Field of view 240x240 mm.
FLAIR MR.
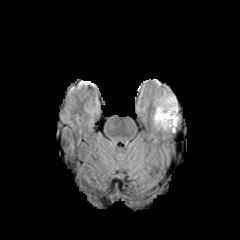
T1-weighted magnetic resonance.
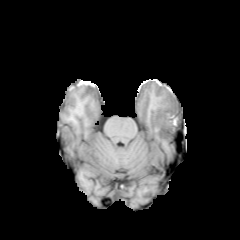
Post-contrast T1-weighted magnetic resonance.
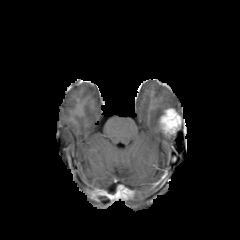
T2-weighted MRI.
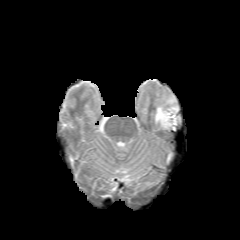
The edema is located at [151,88,179,132].